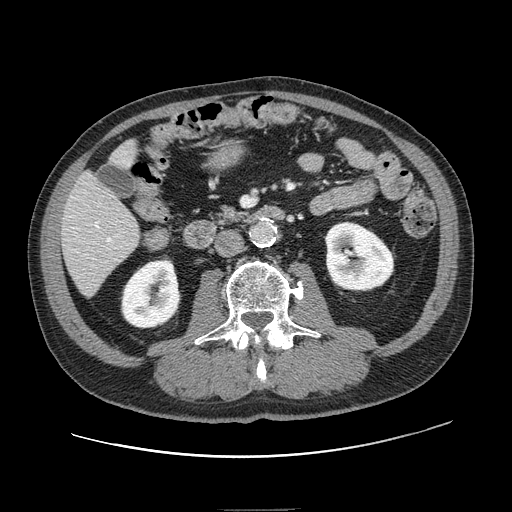 512x512, Abdomen, CT
Pancreas: bounding box box(208, 205, 247, 226).